T2-weighted magnetic resonance.
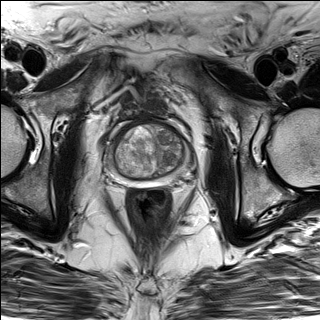
ADC MRI.
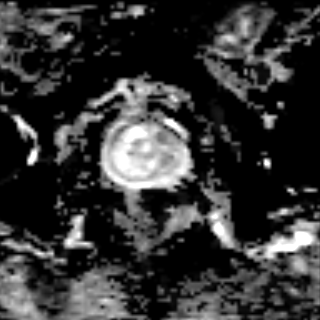
Prostate, 320x320
Prostate peripheral zone: bounding box box=[107, 139, 188, 187].
Prostate transition zone: bounding box box=[114, 125, 184, 179].